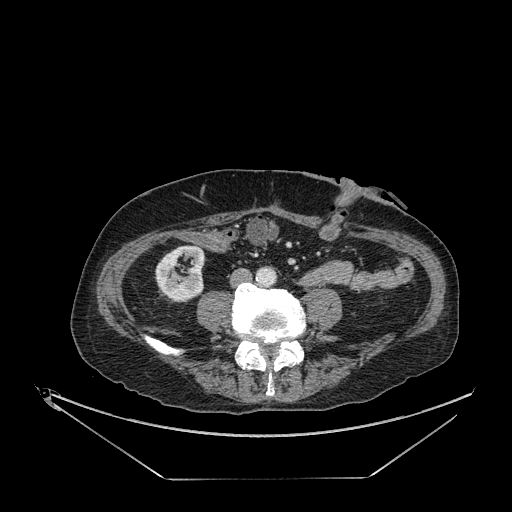
Abdomen, CT scan slice
The kidney lies within <box>156,246,203,301</box>.